FLAIR magnetic resonance.
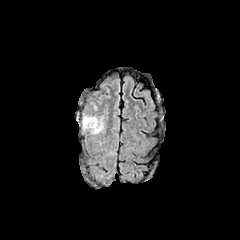
T1-weighted MRI.
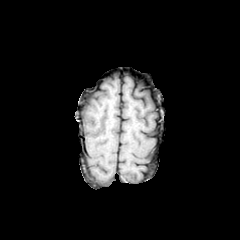
Post-contrast T1-weighted MR.
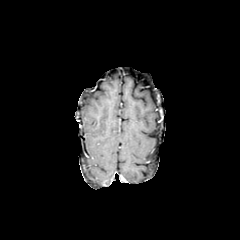
T2-weighted magnetic resonance.
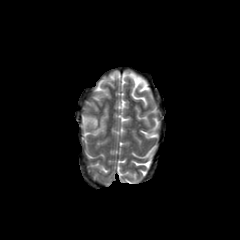
Brain, Image size 240x240
• edema: 83,116,97,127